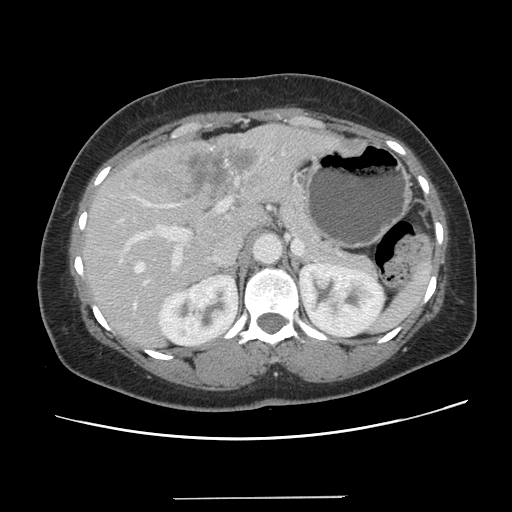 CT scan slice
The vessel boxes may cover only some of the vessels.
The liver tumor appears at l=134, t=144, r=260, b=201. 10 hepatic vessel regions are located at l=120, t=259, r=121, b=261; l=172, t=249, r=181, b=270; l=135, t=197, r=151, b=205; l=135, t=262, r=144, b=272; l=134, t=303, r=136, b=307; l=216, t=198, r=230, b=211; l=157, t=225, r=187, b=240; l=166, t=204, r=174, b=206; l=126, t=231, r=151, b=249; l=144, t=281, r=148, b=283.